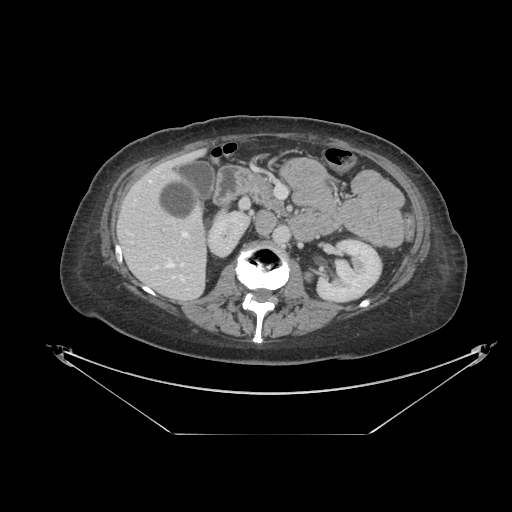 512x512 px | CT scan slice
Pancreas — 251,180,285,214.